512x512 px; CT slice
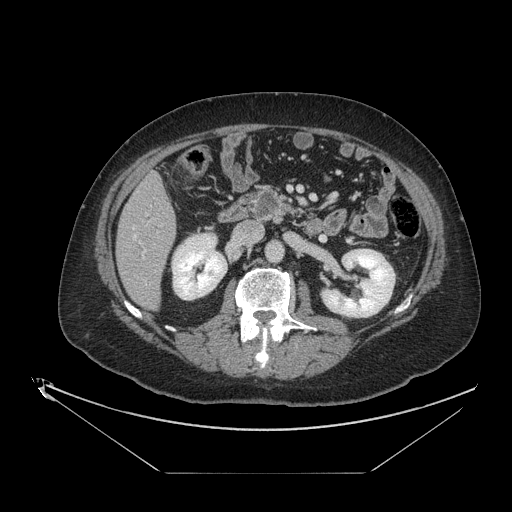
Pancreas: (250,186,290,222).
Pancreatic tumor: (257,192,278,219).